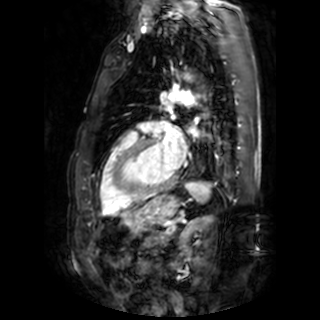

MR image.
Left atrium — 157 120 186 166.